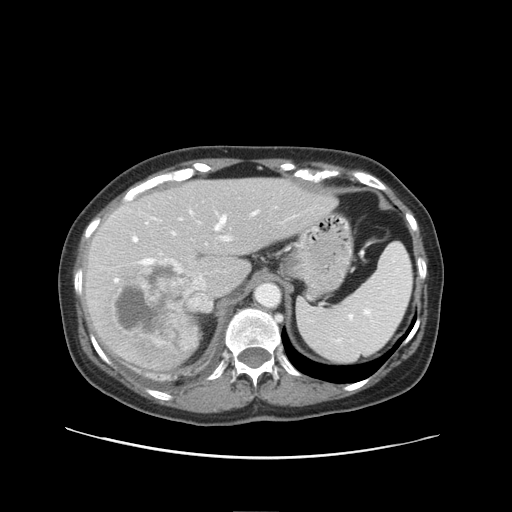

CT image. 512x512 px.
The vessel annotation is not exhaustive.
Segmented structures:
* liver tumor: {"x1": 109, "y1": 260, "x2": 210, "y2": 354}
* hepatic vessel: {"x1": 152, "y1": 218, "x2": 154, "y2": 219}, {"x1": 192, "y1": 272, "x2": 202, "y2": 276}, {"x1": 115, "y1": 279, "x2": 118, "y2": 281}, {"x1": 252, "y1": 211, "x2": 258, "y2": 215}, {"x1": 285, "y1": 220, "x2": 287, "y2": 221}, {"x1": 133, "y1": 237, "x2": 137, "y2": 242}, {"x1": 141, "y1": 258, "x2": 156, "y2": 264}, {"x1": 290, "y1": 217, "x2": 294, "y2": 218}, {"x1": 160, "y1": 253, "x2": 183, "y2": 268}, {"x1": 189, "y1": 211, "x2": 192, "y2": 214}, {"x1": 216, "y1": 216, "x2": 226, "y2": 229}, {"x1": 171, "y1": 231, "x2": 175, "y2": 235}, {"x1": 179, "y1": 217, "x2": 181, "y2": 220}, {"x1": 222, "y1": 237, "x2": 231, "y2": 241}